FLAIR magnetic resonance.
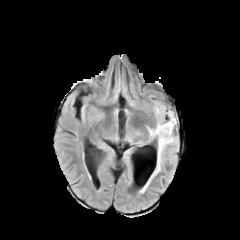
T1-weighted magnetic resonance.
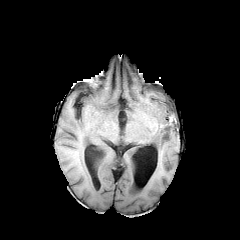
Post-contrast T1-weighted MR.
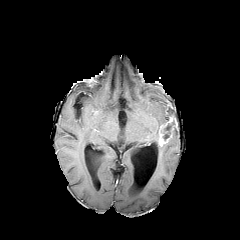
T2-weighted magnetic resonance.
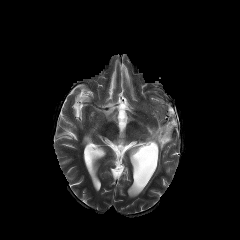
Head | 240x240
Edema = box=[146, 105, 178, 177].
Non-enhancing tumor core = box=[161, 118, 176, 139].
Enhancing tumor = box=[157, 126, 171, 145].